Image width 389 mm, CT image, Abdomen 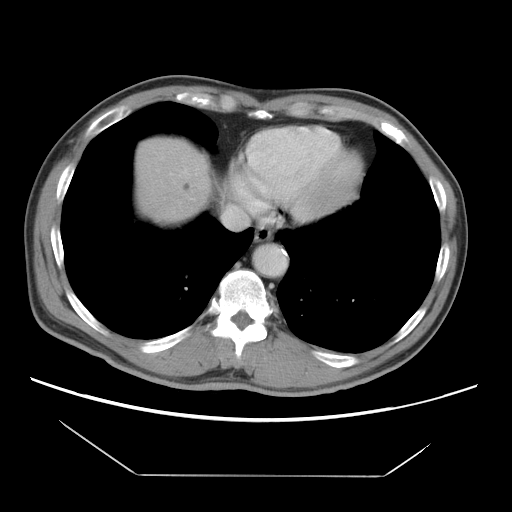

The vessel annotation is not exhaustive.
The hepatic vessel is at {"x1": 224, "y1": 209, "x2": 241, "y2": 228}.